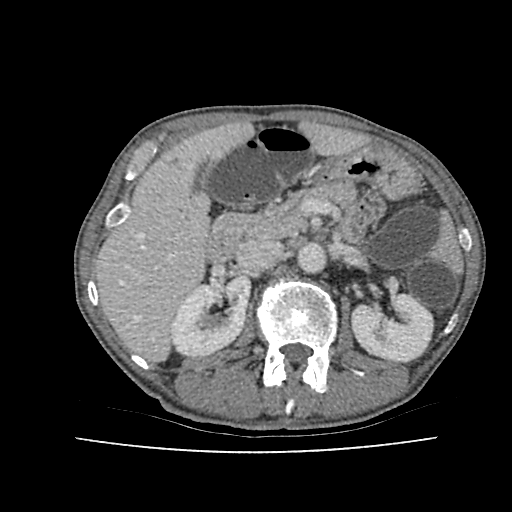
CT scan slice. Abdomen. 512x512.
2 liver regions are located at (303,125,361,152), (97,125,251,357). 2 kidney regions are located at (171,276,249,355), (352,295,432,360).